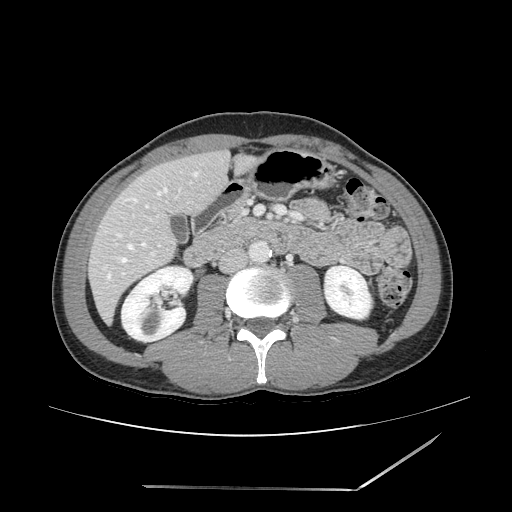
CT scan slice

Segmented structures:
* pancreas: (x1=197, y1=219, x2=250, y2=243)